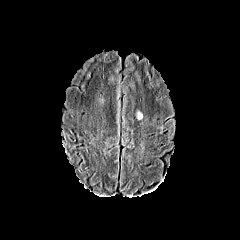
FLAIR MR.
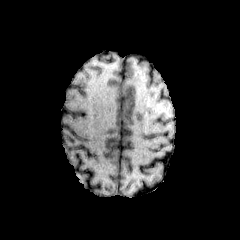
Same slice, T1-weighted magnetic resonance.
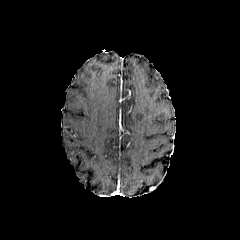
Post-contrast T1-weighted magnetic resonance of the same slice.
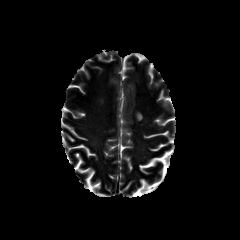
T2-weighted MRI.
240x240 px
Segmented structures:
* edema: 135,110,143,119